Head
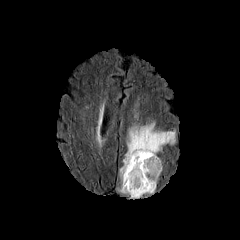
FLAIR MRI.
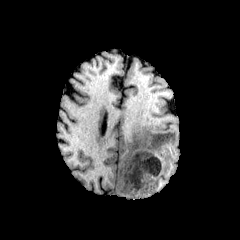
T1-weighted magnetic resonance.
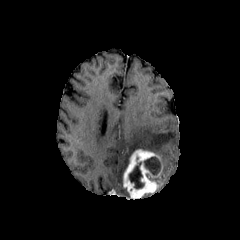
Same slice, post-contrast T1-weighted MRI.
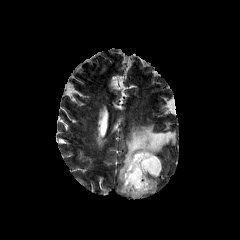
T2-weighted MRI.
<segmentation>
  <non-enhancing_tumor_core>128,162,145,189; 144,157,162,183</non-enhancing_tumor_core>
  <edema>117,120,175,194</edema>
  <enhancing_tumor>123,149,160,198</enhancing_tumor>
</segmentation>